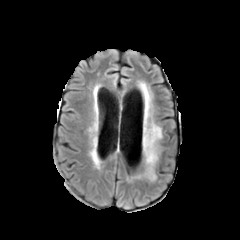
FLAIR MRI.
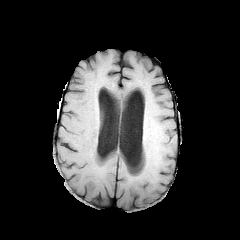
T1-weighted MR image of the same slice.
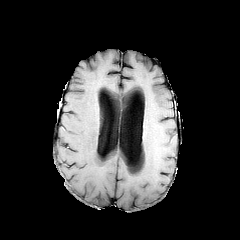
Post-contrast T1-weighted MR image.
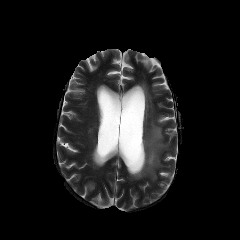
Same slice, T2-weighted MRI.
Image size 240x240.
Edema: <box>134,82,162,179</box>.